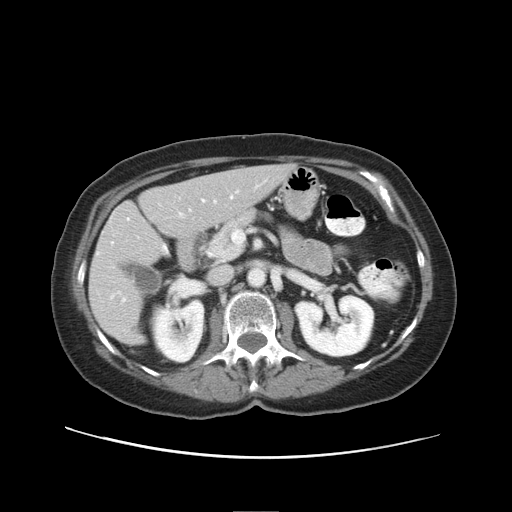
Abdomen; CT scan slice

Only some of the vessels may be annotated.
hepatic_vessel:
  - [214,201,216,202]
  - [98,253,99,254]
  - [202,200,204,201]
  - [111,292,119,298]
  - [231,191,238,198]
  - [256,185,260,187]
  - [180,213,183,217]
  - [123,298,125,301]